MRI. Cardiac. Slice 70/100.
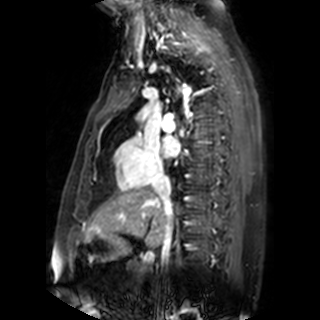

Left atrium — x1=162 y1=135 x2=179 y2=156.